Slice 98 of 155
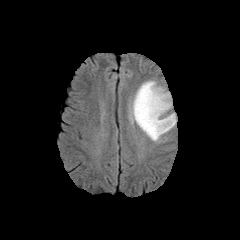
FLAIR MR.
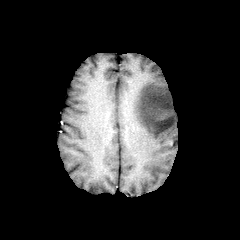
T1-weighted magnetic resonance.
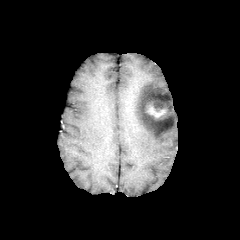
Post-contrast T1-weighted MR of the same slice.
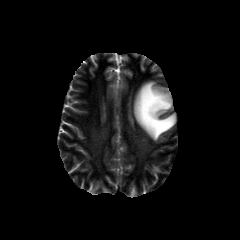
T2-weighted MR.
Edema: bounding box {"x1": 130, "y1": 79, "x2": 176, "y2": 143}.
Enhancing tumor: bounding box {"x1": 147, "y1": 106, "x2": 166, "y2": 117}.